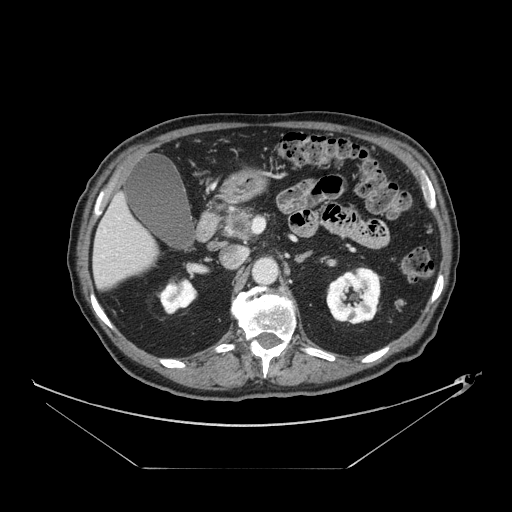 Abdomen. Computed tomography.

pancreas:
  - 222,213,253,239
pancreatic_tumor:
  - 233,220,244,232